Slice 33 of 34; Liver; CT image; Image size 512x512

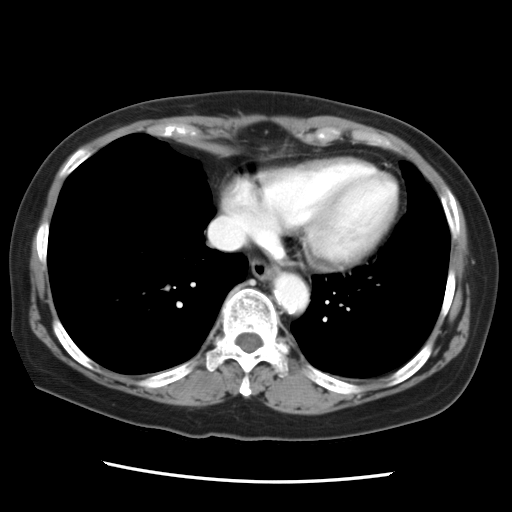 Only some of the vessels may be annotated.
The hepatic vessel appears at (x1=210, y1=186, x2=253, y2=248).